Field of view 362x362 mm; Image size 512x512; CT image 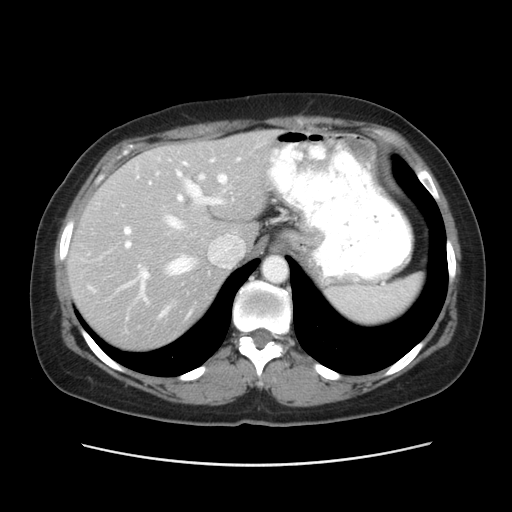
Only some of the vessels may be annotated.
Principal 15 of 16 hepatic vessel regions — [218, 175, 226, 182], [124, 227, 129, 233], [166, 216, 181, 228], [176, 170, 181, 176], [168, 255, 191, 273], [184, 162, 186, 164], [178, 195, 181, 200], [237, 157, 240, 160], [122, 265, 147, 300], [210, 159, 214, 161], [125, 242, 129, 247], [186, 181, 221, 203], [199, 174, 203, 178], [156, 173, 158, 174], [136, 176, 138, 177].